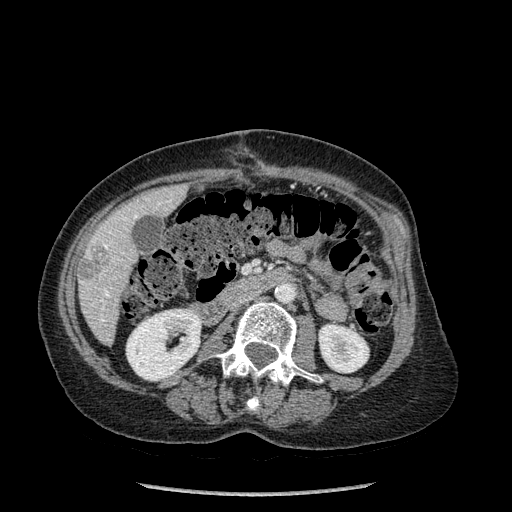
512x512; CT image
The liver lies within 77,184,186,345. 2 kidney regions appear at 319,325,368,372; 126,309,201,380. 2 bone regions are located at 215,301,315,385; 247,396,258,410. The liver lesion lies within 79,251,107,278.